Computed tomography | Slice 346 of 756

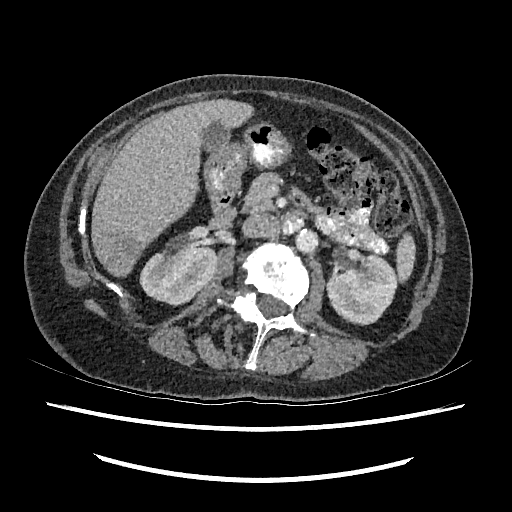

The liver lies within region(92, 99, 253, 276). 2 kidney regions are bounded by region(141, 246, 217, 304); region(327, 255, 397, 323). The liver lesion lies within region(112, 233, 138, 258).